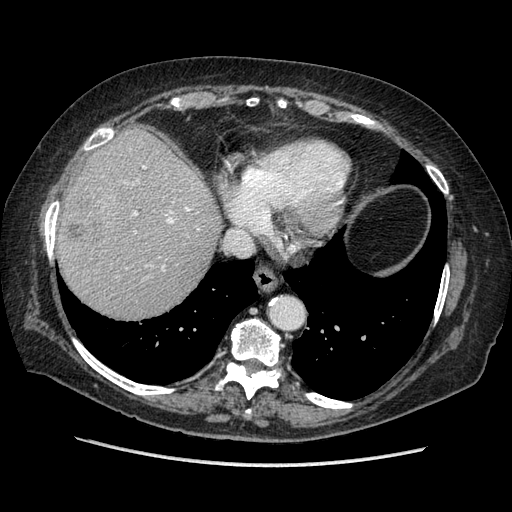 Computed tomography
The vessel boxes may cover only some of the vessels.
hepatic_vessel:
  - [167,219,172,221]
  - [134,212,136,214]
  - [162,266,164,271]
liver_tumor:
  - [70,220,89,237]